Slice index 126 | Brain | 240x240 px
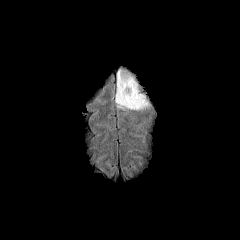
FLAIR magnetic resonance.
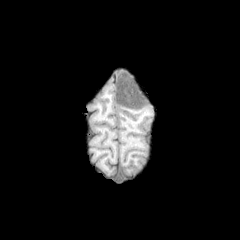
T1-weighted magnetic resonance.
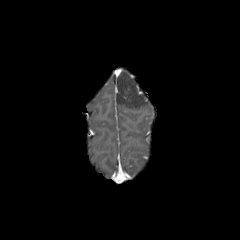
Post-contrast T1-weighted MR image.
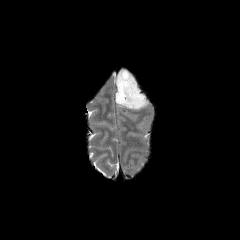
T2-weighted magnetic resonance.
Segmented structures:
- enhancing tumor: rect(122, 86, 133, 94)
- edema: rect(117, 75, 147, 109)
- non-enhancing tumor core: rect(126, 80, 135, 94)